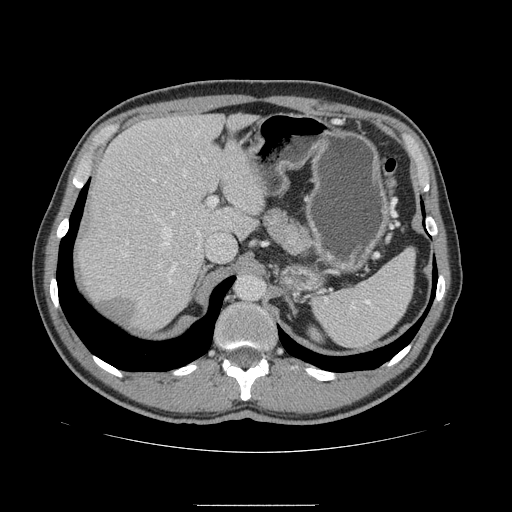

512x512 px. CT image.

The pancreas appears at region(263, 209, 313, 256).